Image size 512x512, CT slice
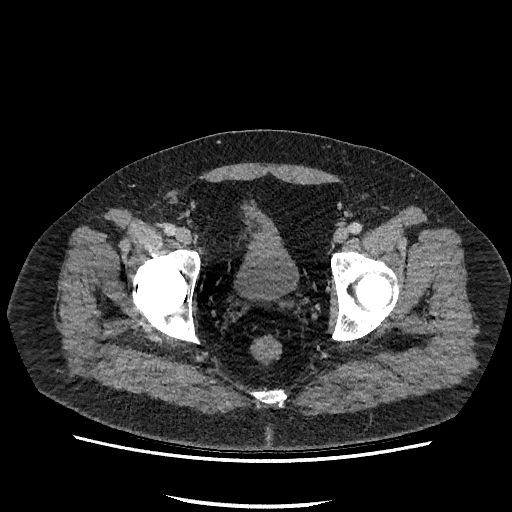

The urinary bladder is located at {"x1": 234, "y1": 201, "x2": 299, "y2": 301}.